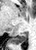

36x50 px, MRI
<segmentation>
  <posterior_hippocampus><bbox>10, 33, 26, 44</bbox></posterior_hippocampus>
</segmentation>